Magnetic resonance; Medial temporal lobe 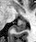

posterior hippocampus: [11, 21, 25, 32] | anterior hippocampus: [19, 18, 24, 20]